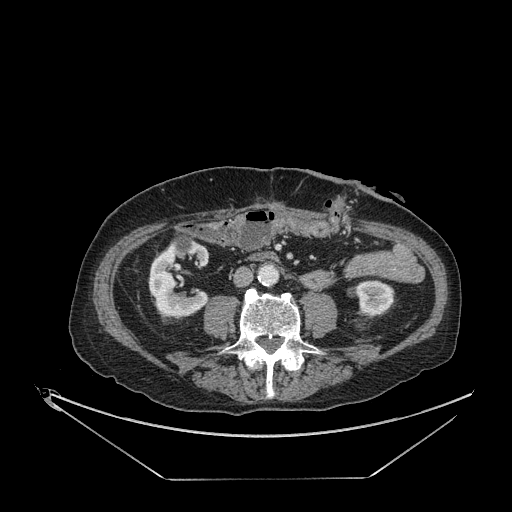

CT
Kidney: box(188, 242, 208, 265); box(356, 281, 393, 316); box(149, 244, 207, 316).